Pelvis. Slice index 3.
T2-weighted MR.
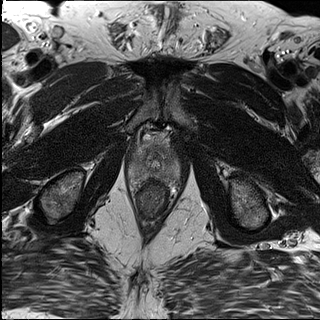
ADC magnetic resonance.
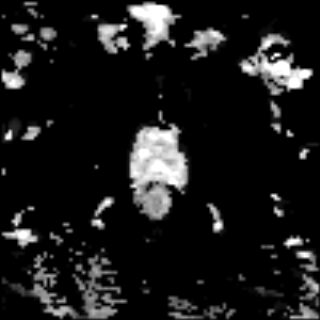
prostate_transition_zone:
  - (131,146,175,177)